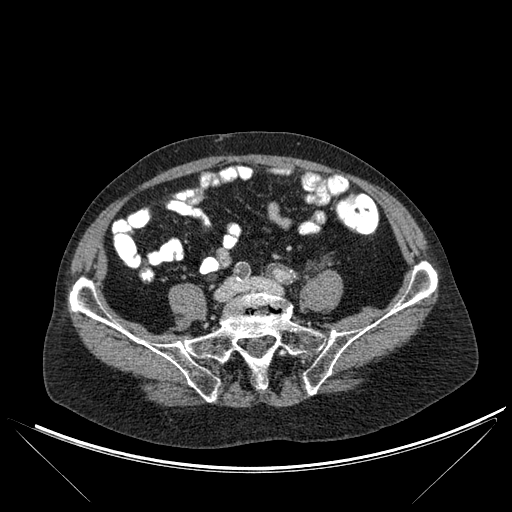

CT scan slice. 512x512.
{"bone": ["<box>69,261,437,401</box>"]}